Image width 360 mm | Computed tomography
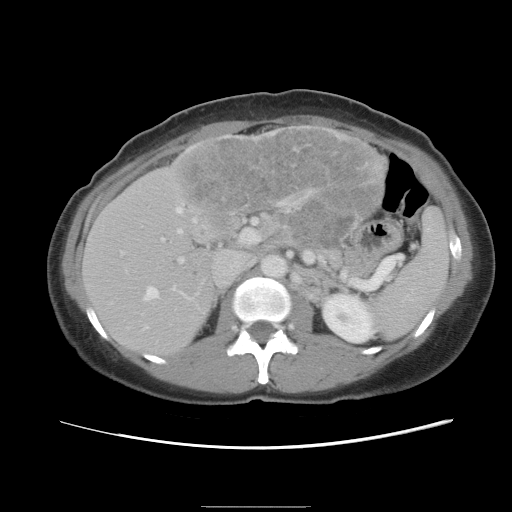

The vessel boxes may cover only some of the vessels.
Hepatic vessel: [176,207,180,211], [211,218,260,286], [178,257,182,261], [177,229,181,231], [162,237,163,239], [144,326,147,327], [180,292,189,297], [172,285,175,288], [144,287,157,299], [263,255,271,260].
Liver tumor: [171,127,381,247].